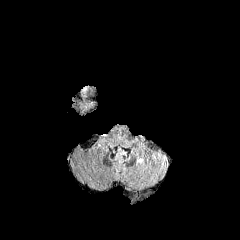
FLAIR MR image.
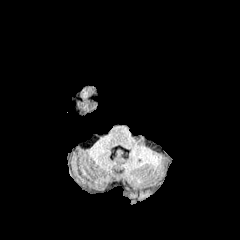
T1-weighted MRI.
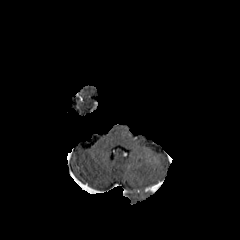
Post-contrast T1-weighted MR image.
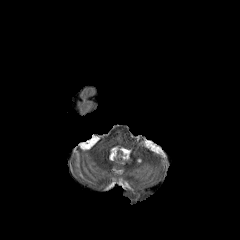
T2-weighted MR of the same slice.
Brain
Non-enhancing tumor core — <bbox>71, 85, 96, 115</bbox>.